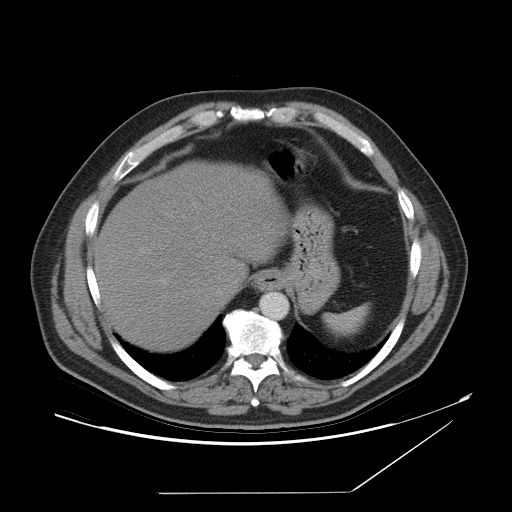

Abdomen | CT scan slice

The spleen is at left=325, top=305, right=368, bottom=335.